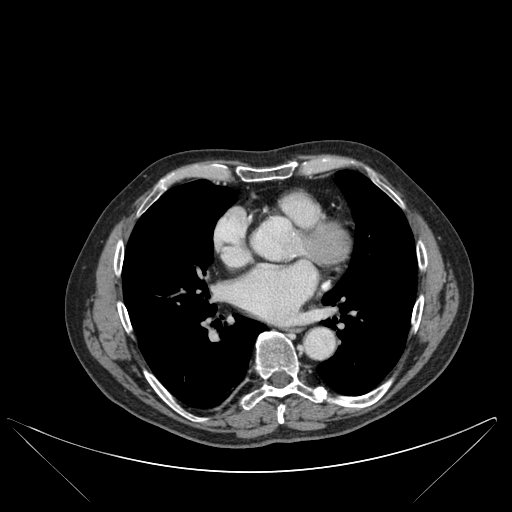
CT scan slice; Image size 512x512

Lung: bounding box 317, 170, 417, 395; 122, 179, 266, 407.
Bone: bounding box 144, 371, 204, 421; 236, 163, 298, 181; 277, 405, 284, 423; 241, 331, 390, 409; 117, 302, 131, 331; 114, 240, 123, 274; 412, 296, 423, 330; 417, 242, 427, 268.